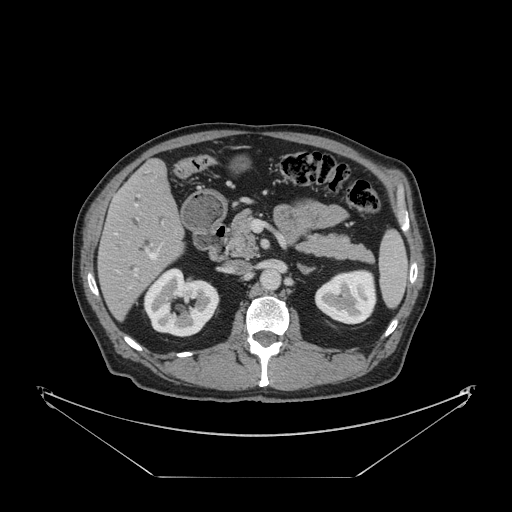 CT slice
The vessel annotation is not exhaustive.
Findings:
• hepatic vessel: rect(135, 204, 136, 206); rect(146, 249, 157, 258); rect(135, 274, 136, 275); rect(135, 269, 136, 270)